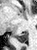

Magnetic resonance
The posterior hippocampus appears at <box>14,31,27,43</box>.